Image size 240x240; Brain; Image width 240 mm
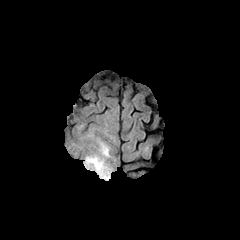
FLAIR MR image.
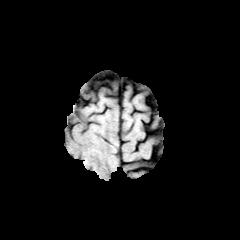
T1-weighted MR image.
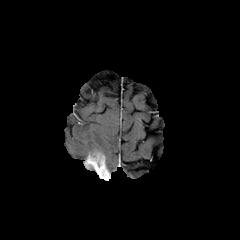
Post-contrast T1-weighted MR.
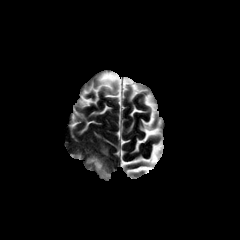
T2-weighted MRI.
Segmented structures:
- enhancing tumor: l=85, t=151, r=109, b=180
- edema: l=84, t=131, r=113, b=172